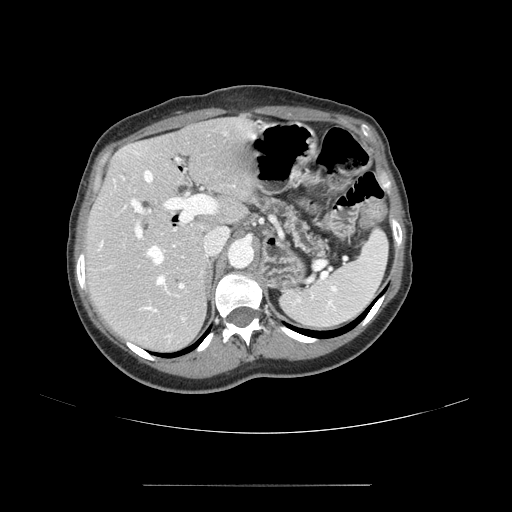

CT scan slice, Abdomen

The pancreas is at left=255, top=198, right=324, bottom=255.